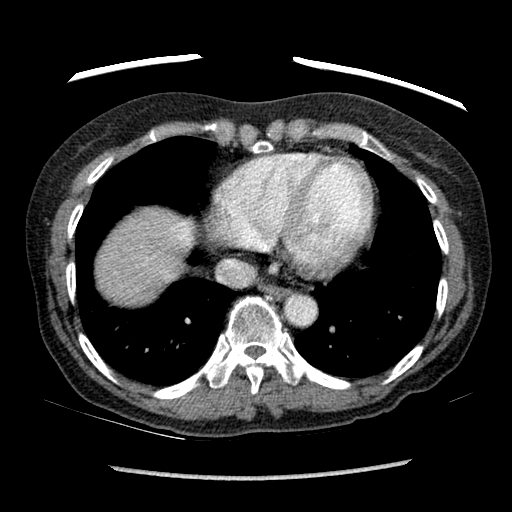 CT image

liver:
  - <box>98,212,191,305</box>